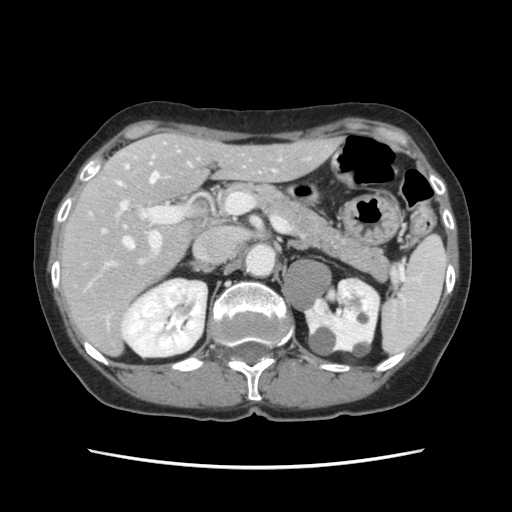 CT. Abdomen.
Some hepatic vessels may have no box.
7 hepatic vessel regions are located at 139 260 142 263, 123 237 133 248, 187 163 190 165, 149 232 160 250, 119 202 127 213, 150 172 157 182, 125 165 128 169.